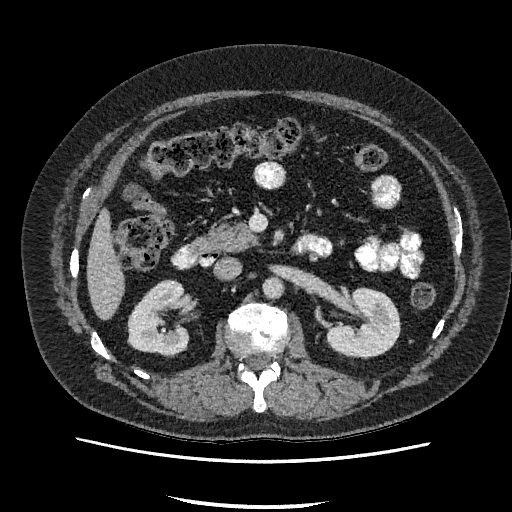

Abdomen; CT scan slice

Kidney — [328,289,399,356], [129,281,187,353].
Liver — [88,210,125,319].